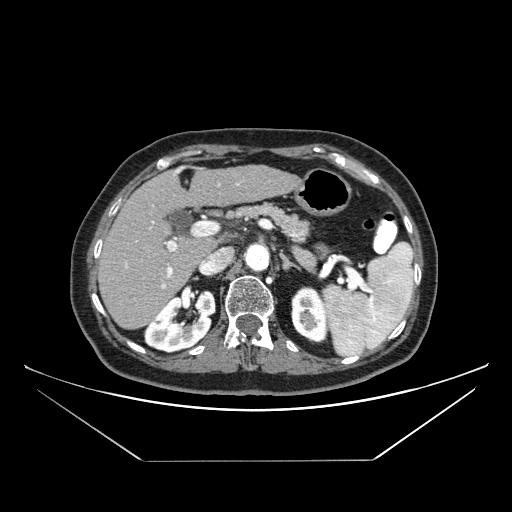 CT slice
Pancreas at bbox=[205, 204, 311, 244].